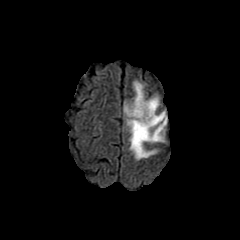
FLAIR MR image.
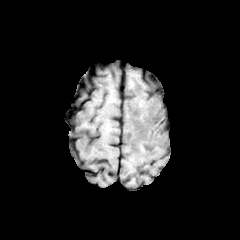
T1-weighted MR of the same slice.
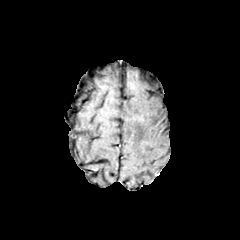
Post-contrast T1-weighted magnetic resonance.
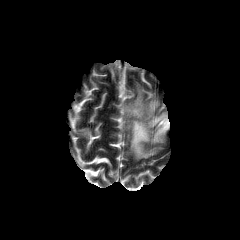
Same slice, T2-weighted MR image.
Head; Image size 240x240
Edema = {"x1": 123, "y1": 83, "x2": 167, "y2": 159}.